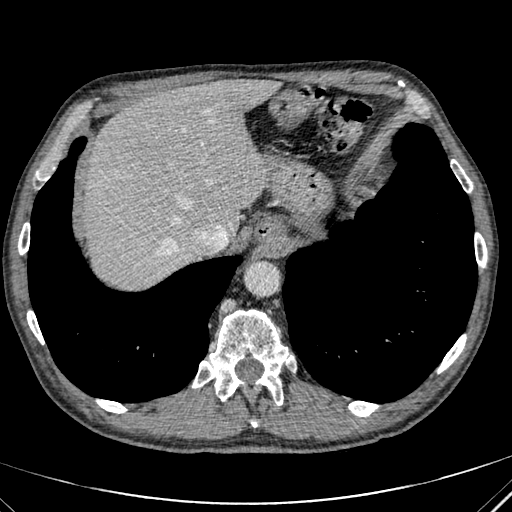

CT, Liver, 512x512 px

Liver — bbox(85, 79, 279, 289).